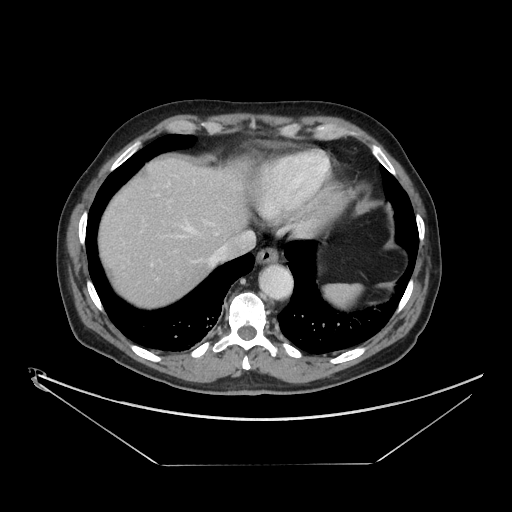 Image size 512x512; CT image; Liver

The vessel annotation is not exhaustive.
Hepatic vessel — 177:236:183:236, 167:183:168:186, 210:246:223:263, 181:222:194:231.